Field of view 36x51 mm, Slice 21/34, Medial temporal lobe, Magnetic resonance 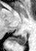 • posterior hippocampus: x1=11 y1=33 x2=26 y2=45